Head | Slice 52/155
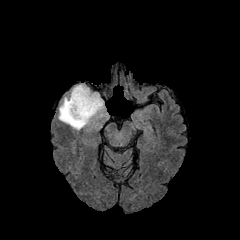
FLAIR MR image.
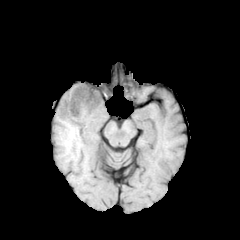
T1-weighted MRI.
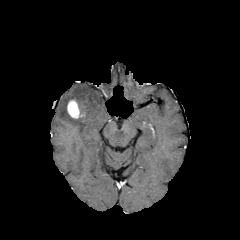
Post-contrast T1-weighted MR.
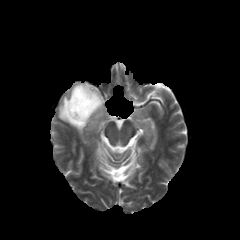
Same slice, T2-weighted MRI.
The enhancing tumor lies within rect(67, 99, 83, 117). The edema appears at rect(58, 84, 104, 129).